512x512 px | Liver | Slice 332/605 | CT image 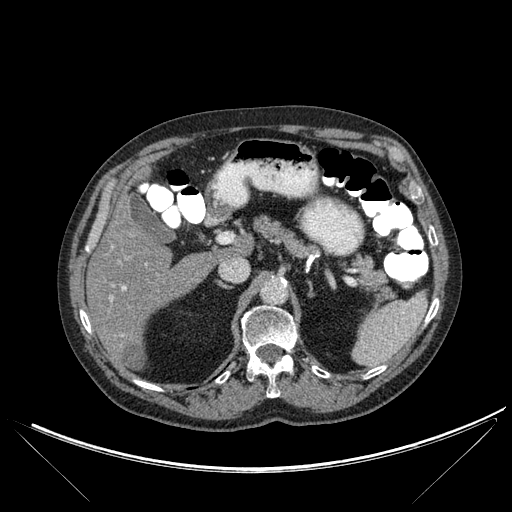

The liver lesion is bounded by box=[122, 344, 144, 369]. 8 bone regions are located at box=[428, 227, 437, 244]; box=[135, 380, 161, 390]; box=[425, 298, 438, 322]; box=[241, 305, 296, 397]; box=[216, 371, 229, 383]; box=[80, 310, 90, 332]; box=[312, 366, 329, 377]; box=[364, 365, 385, 378]. 3 liver regions are bounded by box=[213, 248, 251, 262]; box=[86, 201, 215, 368]; box=[135, 167, 150, 182].